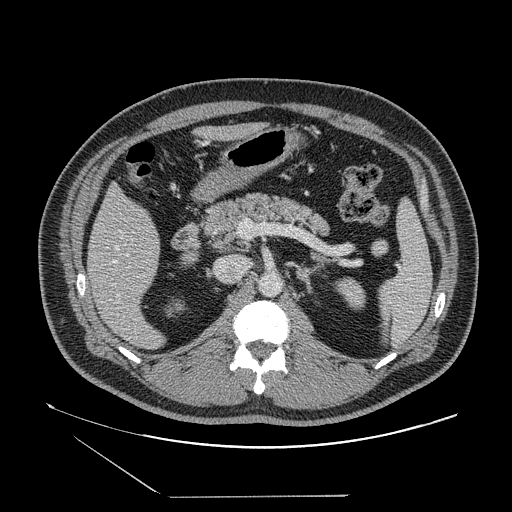

Image size 512x512; Computed tomography
<segmentation>
  <pancreas>x1=198 y1=192 x2=332 y2=254</pancreas>
</segmentation>